Slice index 87. Image size 240x240.
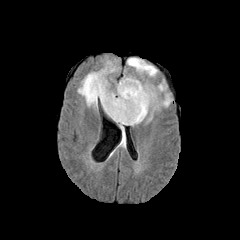
FLAIR MR.
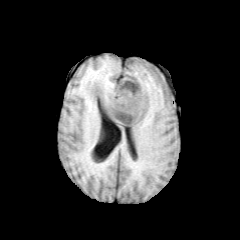
Same slice, T1-weighted MR.
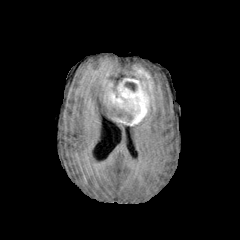
Same slice, post-contrast T1-weighted magnetic resonance.
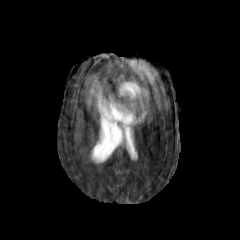
T2-weighted magnetic resonance.
Findings:
- non-enhancing tumor core: l=124, t=82, r=136, b=91
- edema: l=118, t=57, r=172, b=121; l=77, t=60, r=125, b=147
- enhancing tumor: l=104, t=67, r=154, b=125